FLAIR MRI.
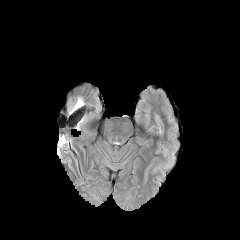
T1-weighted MR image.
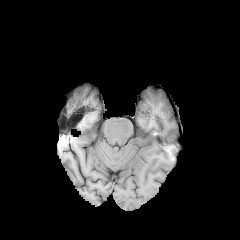
Post-contrast T1-weighted MR.
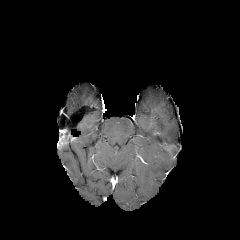
T2-weighted MR.
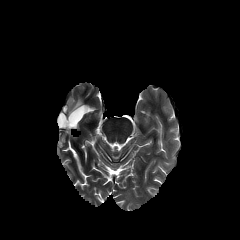
Image size 240x240.
The edema is bounded by l=67, t=97, r=84, b=115.